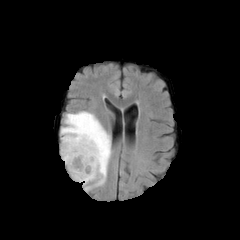
FLAIR magnetic resonance.
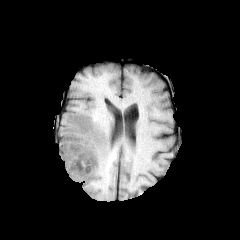
T1-weighted MR image.
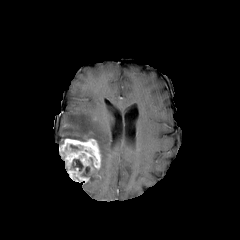
Post-contrast T1-weighted MR of the same slice.
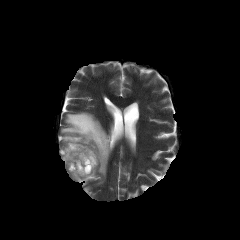
T2-weighted MR image of the same slice.
240x240
• enhancing tumor: {"x1": 59, "y1": 137, "x2": 101, "y2": 182}
• non-enhancing tumor core: {"x1": 74, "y1": 159, "x2": 82, "y2": 170}
• edema: {"x1": 61, "y1": 111, "x2": 110, "y2": 185}